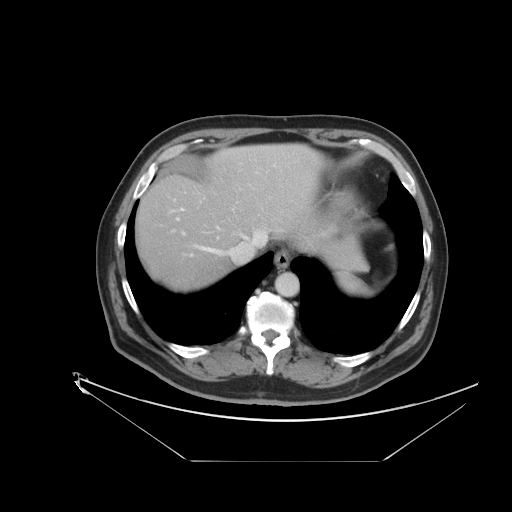

Abdomen. CT image. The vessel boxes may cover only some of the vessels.
Findings:
* hepatic vessel: (227, 229, 265, 260), (198, 246, 223, 253), (181, 208, 183, 210)